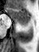

MRI slice; Medial temporal lobe
posterior_hippocampus:
  - 18, 22, 28, 25
anterior_hippocampus:
  - 8, 8, 30, 21